CT slice | Slice index 93
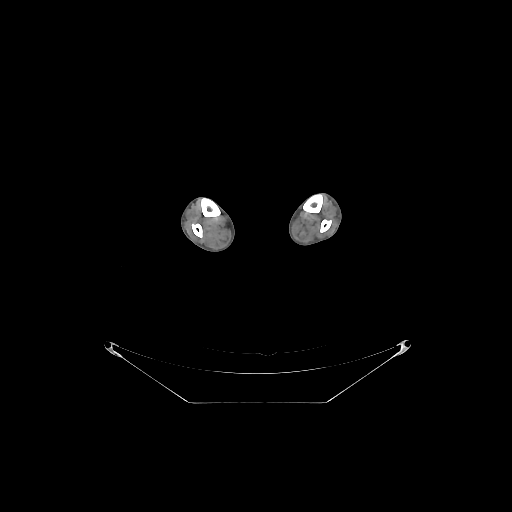
4 bone regions are located at box=[191, 224, 202, 237]; box=[303, 194, 322, 212]; box=[320, 219, 331, 232]; box=[201, 198, 220, 218].